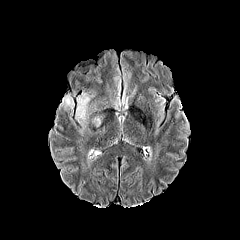
FLAIR MR image.
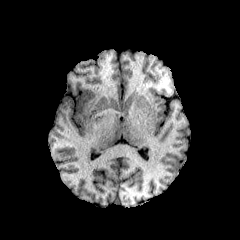
Same slice, T1-weighted magnetic resonance.
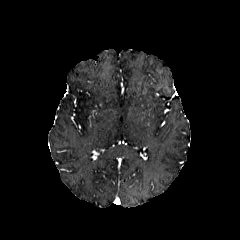
Same slice, post-contrast T1-weighted MR image.
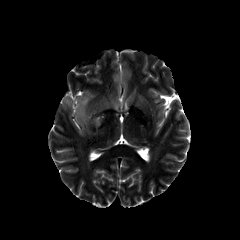
T2-weighted magnetic resonance of the same slice.
edema: x1=60 y1=96 x2=73 y2=115, x1=91 y1=117 x2=101 y2=124, x1=74 y1=92 x2=94 y2=133